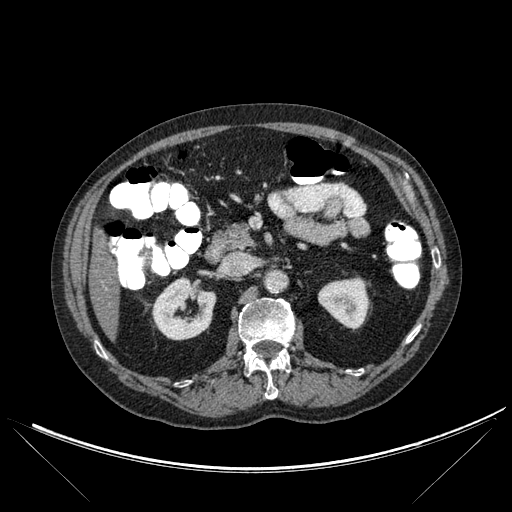 Computed tomography
• bone: (left=433, top=251, right=440, bottom=267), (left=239, top=298, right=294, bottom=398), (left=347, top=369, right=363, bottom=375), (left=406, top=326, right=419, bottom=342)
• kidney: (left=318, top=278, right=368, bottom=328), (left=153, top=278, right=215, bottom=339)
• liver: (left=89, top=232, right=121, bottom=339)